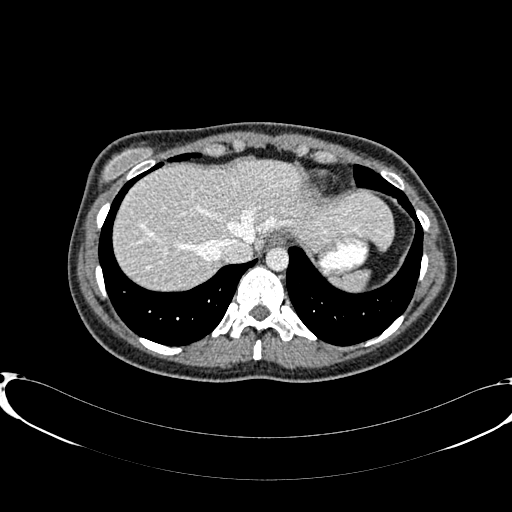

Abdomen, CT
The liver lies within <box>113,159,392,289</box>.